FLAIR MR.
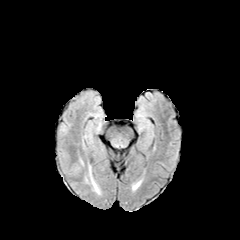
T1-weighted MR image.
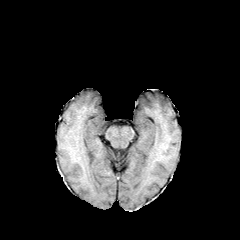
Post-contrast T1-weighted MR image.
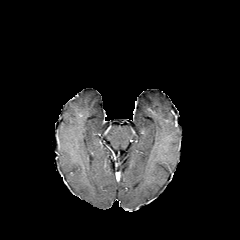
T2-weighted MR image.
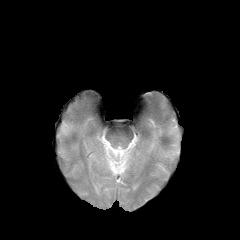
240x240 px | Brain
Edema at <box>91,177,100,194</box>.